Head, Field of view 240x240 mm
FLAIR magnetic resonance.
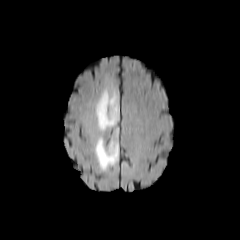
T1-weighted MR image.
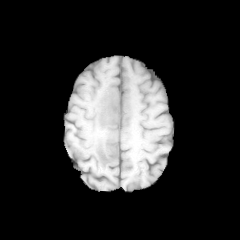
Post-contrast T1-weighted magnetic resonance.
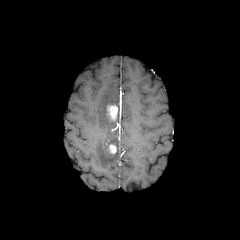
T2-weighted magnetic resonance.
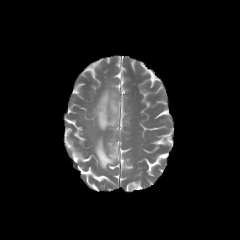
Enhancing tumor at (x1=108, y1=144, x2=116, y2=153), (x1=106, y1=104, x2=118, y2=121).
Edema at (x1=95, y1=90, x2=119, y2=138), (x1=94, y1=136, x2=118, y2=168).